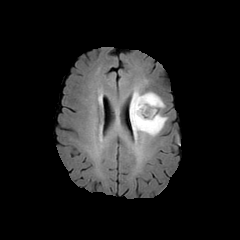
FLAIR MR image.
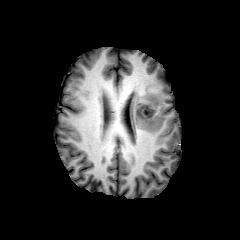
Same slice, T1-weighted MR image.
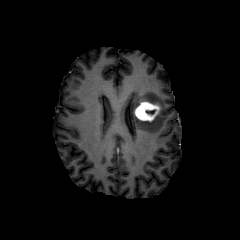
Post-contrast T1-weighted MR.
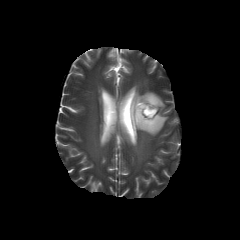
T2-weighted MR image of the same slice.
Brain
Edema at (130, 87, 167, 141).
Enhancing tumor at (134, 101, 160, 122).